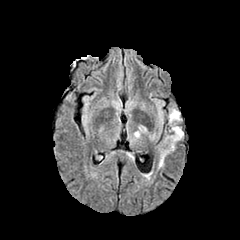
FLAIR MRI.
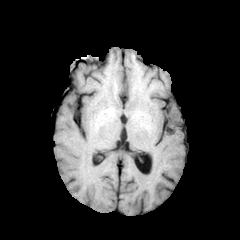
Same slice, T1-weighted MR image.
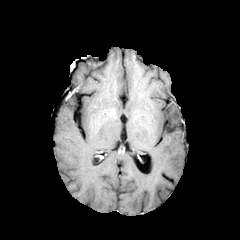
Post-contrast T1-weighted MRI.
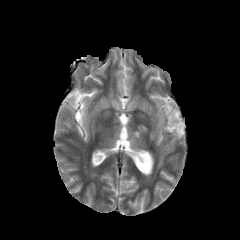
T2-weighted MRI.
240x240 px
The edema appears at 158, 107, 183, 167.